MR

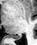 The posterior hippocampus is bounded by [13,35,21,39].